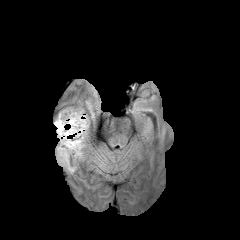
FLAIR MR image.
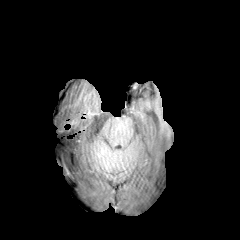
T1-weighted magnetic resonance.
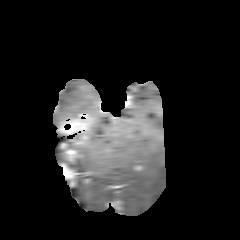
Post-contrast T1-weighted MRI of the same slice.
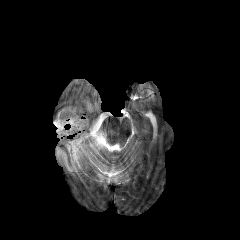
T2-weighted MRI of the same slice.
Image size 240x240
The enhancing tumor is at 58, 115, 88, 160. 2 edema regions appear at 56, 129, 87, 173; 54, 107, 84, 127.